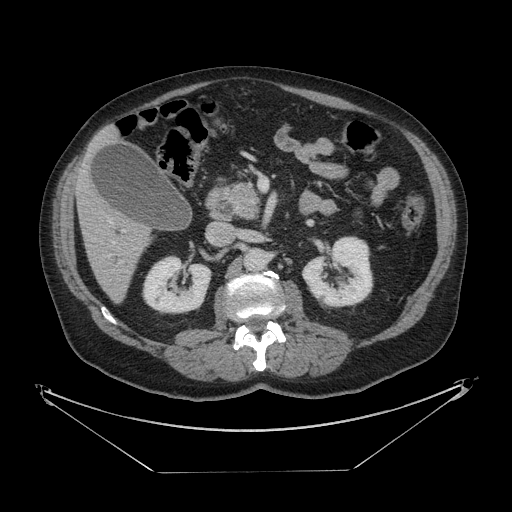 CT scan slice
Pancreatic tumor: bounding box rect(233, 184, 257, 206).
Pancreas: bounding box rect(235, 203, 257, 217).